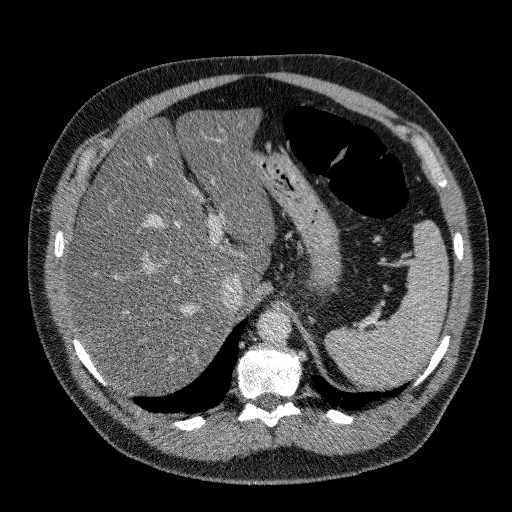 CT slice; Liver
Liver — box=[67, 108, 273, 394].